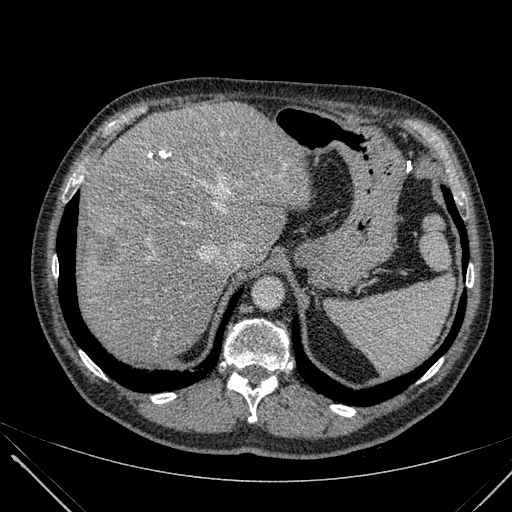 Liver, Image size 512x512, CT image
{"liver_lesion": ["box(96, 238, 117, 264)"], "liver": ["box(77, 103, 311, 367)"]}